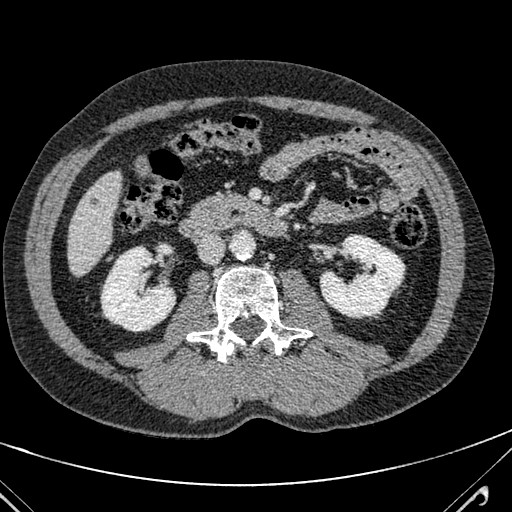

CT slice; Abdomen
Annotated regions:
* liver: {"x1": 68, "y1": 172, "x2": 121, "y2": 274}